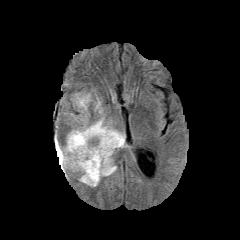
FLAIR MRI.
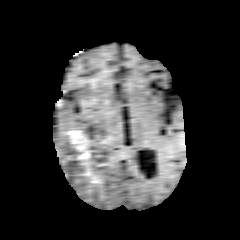
T1-weighted MRI.
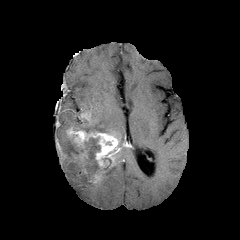
Post-contrast T1-weighted magnetic resonance of the same slice.
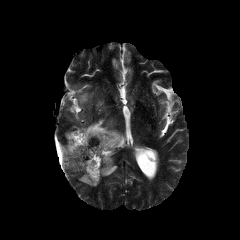
T2-weighted MR.
240x240 px. Head.
2 edema regions are bounded by bbox(60, 132, 117, 187); bbox(72, 117, 123, 136). The non-enhancing tumor core lies within bbox(86, 163, 93, 175). 2 enhancing tumor regions are bounded by bbox(69, 130, 127, 165); bbox(55, 139, 65, 164).